CT image | 512x512 | Slice index 476

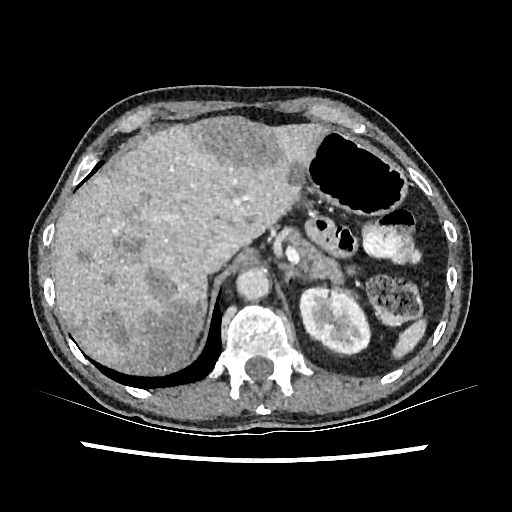
Liver lesion: [286, 160, 306, 185], [95, 268, 201, 372], [76, 250, 92, 263], [191, 119, 283, 171], [243, 215, 253, 225], [114, 234, 144, 263], [70, 313, 87, 338], [128, 194, 148, 225], [103, 273, 115, 286].
Kidney: [300, 288, 369, 353].
Liver: [184, 330, 199, 358], [54, 121, 328, 372].